240x240 px, Head
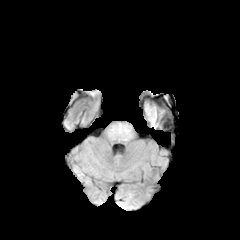
FLAIR magnetic resonance.
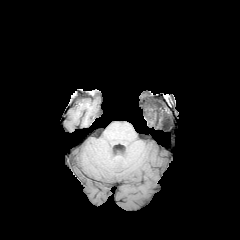
T1-weighted MR image.
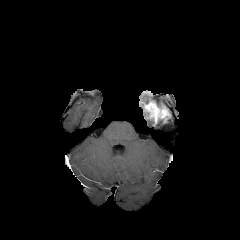
Post-contrast T1-weighted MRI.
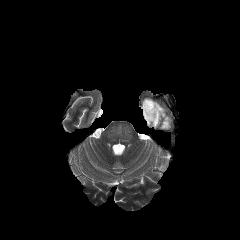
Same slice, T2-weighted MRI.
The enhancing tumor appears at <bbox>143, 101, 165, 125</bbox>.